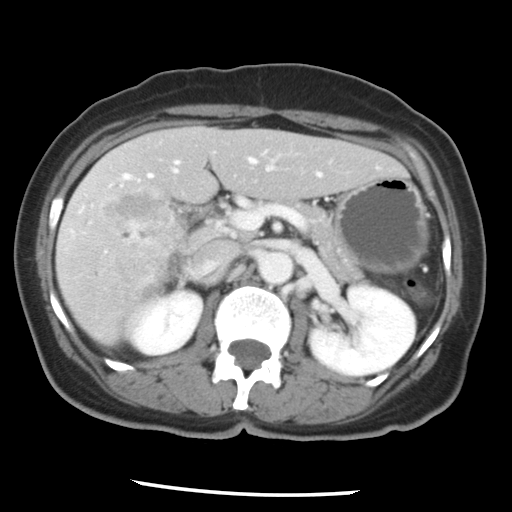
Abdomen. Computed tomography.
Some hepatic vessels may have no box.
The liver tumor lies within (102,189,174,293). 9 hepatic vessel regions are located at (268,167,269,168), (248,157,254,162), (173,169,175,170), (318,173,320,175), (233,203,268,229), (217,225,220,227), (176,161,177,162), (122,173,128,178), (149,173,151,175).